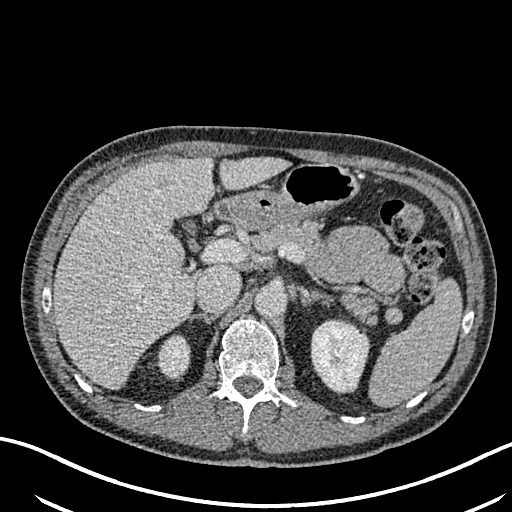

Liver, CT image, 512x512 px

Findings:
* kidney: 159:337:188:374, 312:321:367:390
* liver lesion: 154:175:173:188
* liver: 55:158:212:387, 220:157:290:189